CT scan slice. 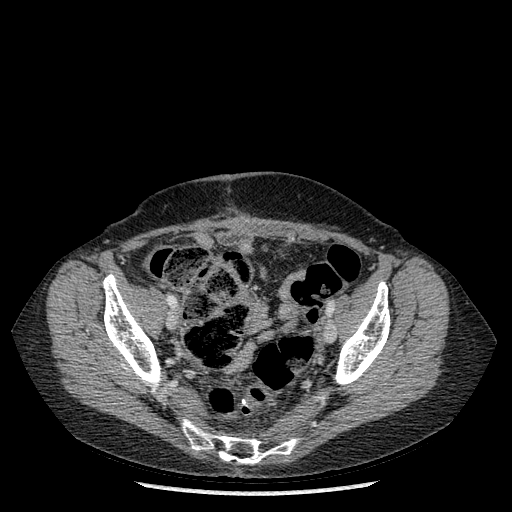

{"bone": ["182, 418, 298, 464", "335, 281, 390, 385", "103, 274, 167, 396"]}